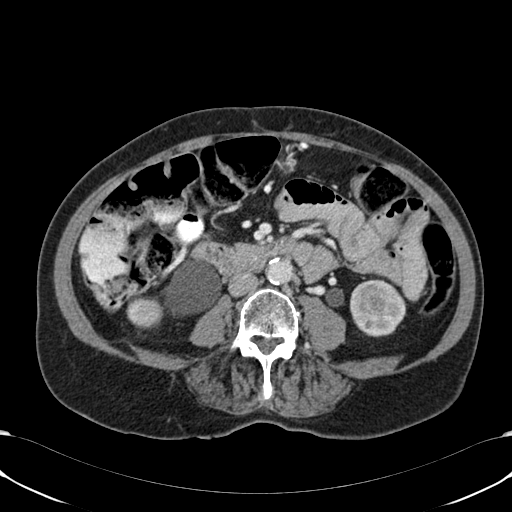 Abdomen. CT scan slice.
Kidney: bbox=[128, 291, 220, 325]; bbox=[350, 280, 405, 335].